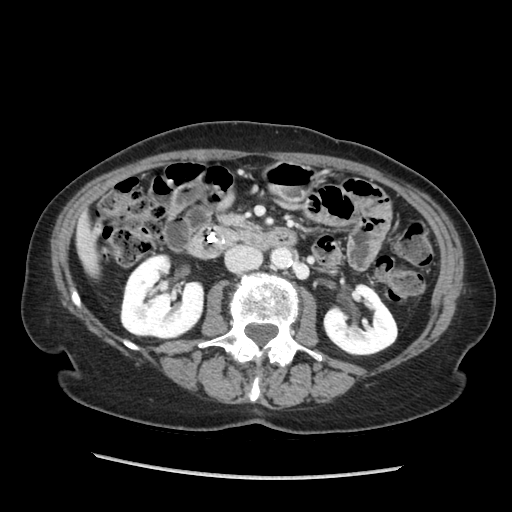
Image size 512x512, Abdomen, CT image
<segmentation>
  <pancreas>bbox=[218, 213, 254, 228]</pancreas>
</segmentation>